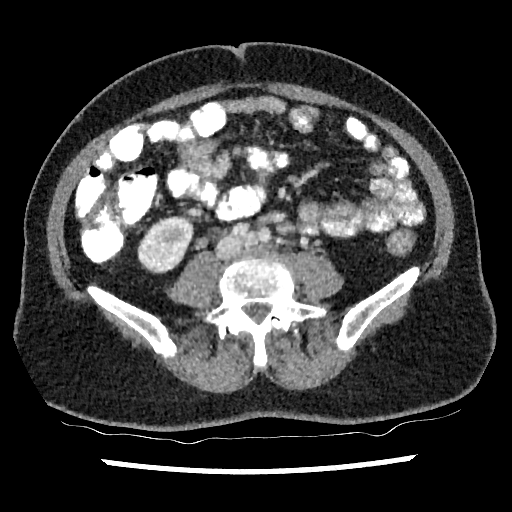 CT, Abdomen
kidney:
  - 139, 218, 191, 270